Image width 240 mm | Head
FLAIR MRI.
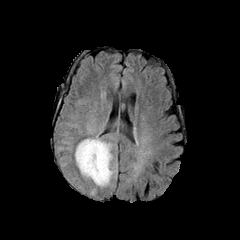
T1-weighted magnetic resonance.
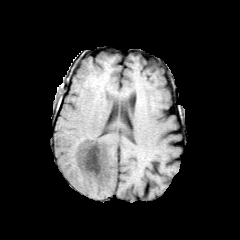
Post-contrast T1-weighted MR image.
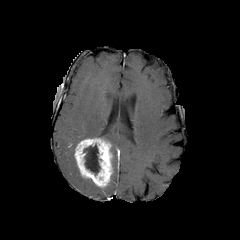
T2-weighted MRI.
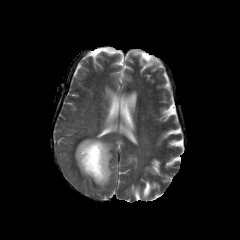
Findings:
• enhancing tumor: bbox=[75, 137, 112, 186]
• edema: bbox=[84, 116, 119, 196]; bbox=[66, 122, 79, 128]; bbox=[58, 131, 73, 152]
• non-enhancing tumor core: bbox=[83, 144, 100, 174]